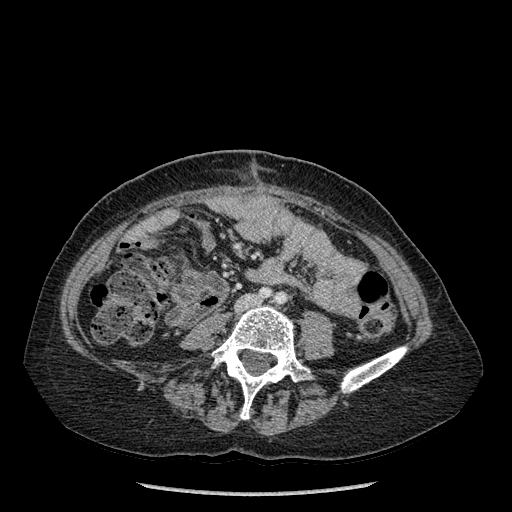

CT scan slice; 512x512 px
2 bone regions are located at <box>341,346,407,392</box>, <box>211,304,309,419</box>.